CT image | Image width 383 mm

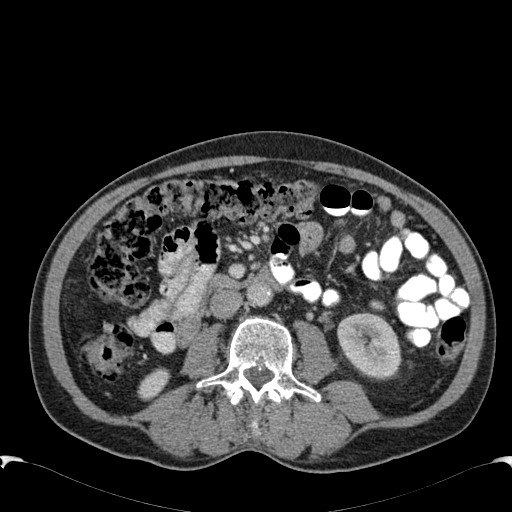
Segmented structures:
• kidney: [138,369,168,398], [337,315,400,377]